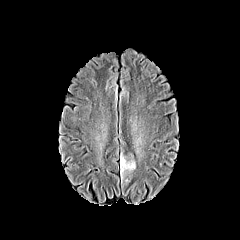
FLAIR MR.
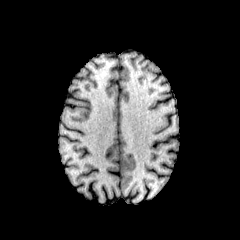
T1-weighted MR.
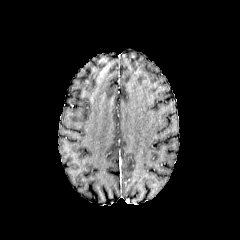
Post-contrast T1-weighted MR.
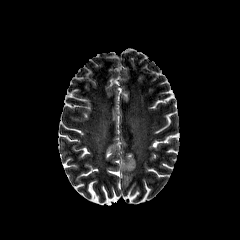
T2-weighted MR of the same slice.
Brain
edema:
  - 120, 160, 135, 174